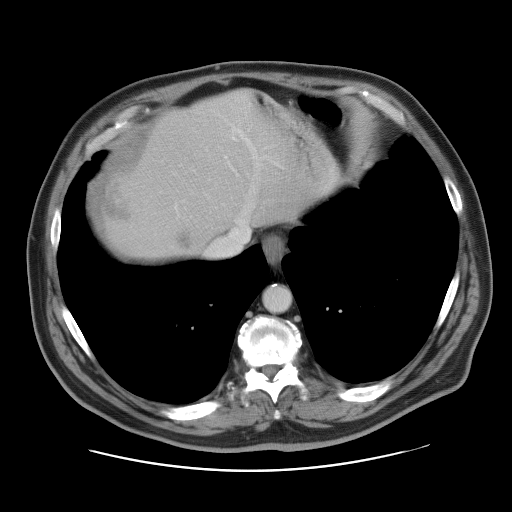 Abdomen | Computed tomography
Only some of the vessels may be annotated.
<segmentation>
  <liver_tumor>box=[103, 183, 133, 220]; box=[172, 229, 195, 252]</liver_tumor>
  <hepatic_vessel>box=[231, 126, 252, 147]; box=[206, 208, 249, 255]; box=[252, 185, 254, 188]; box=[224, 156, 226, 158]</hepatic_vessel>
</segmentation>